Slice 378 of 707, Computed tomography, Field of view 700x700 mm
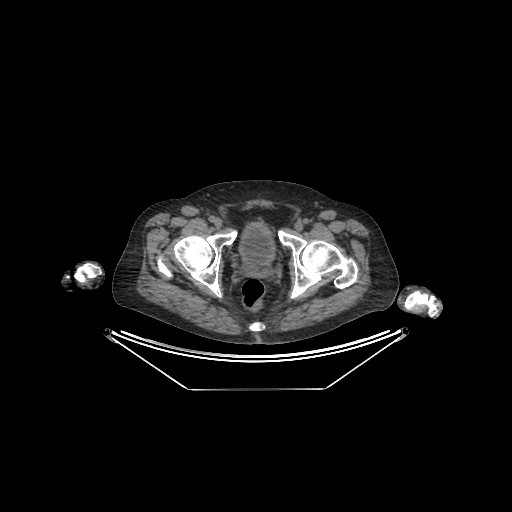 The urinary bladder is located at (left=236, top=218, right=277, bottom=265).